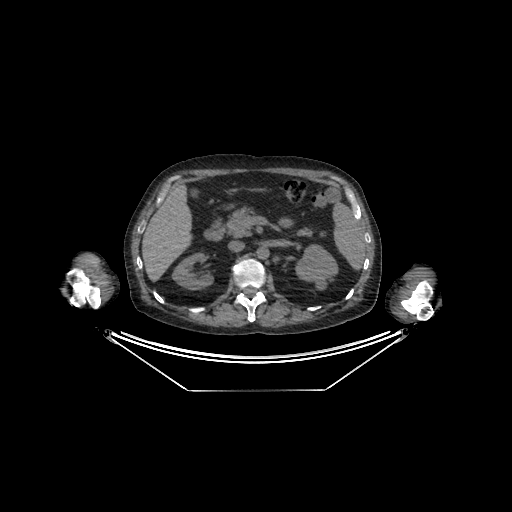
CT image
The liver appears at x1=142, y1=179, x2=191, y2=281. 2 kidney regions appear at x1=172, y1=252, x2=213, y2=289; x1=295, y1=244, x2=338, y2=289.